Slice 5/33. Hippocampus. MR.

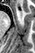
<segmentation>
  <anterior_hippocampus>(19,11,21,12)</anterior_hippocampus>
</segmentation>